Field of view 240 mm wide, 1.00 mm slice spacing; Slice 72 of 155; Head
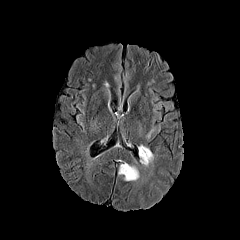
FLAIR MRI.
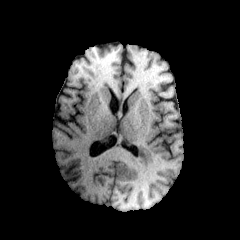
T1-weighted MR image of the same slice.
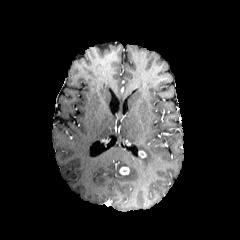
Same slice, post-contrast T1-weighted MR.
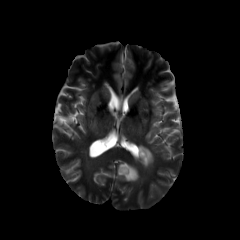
T2-weighted magnetic resonance of the same slice.
2 enhancing tumor regions are located at box=[118, 167, 129, 175]; box=[138, 150, 146, 158]. 2 edema regions are bounded by box=[120, 162, 139, 181]; box=[137, 145, 153, 167].